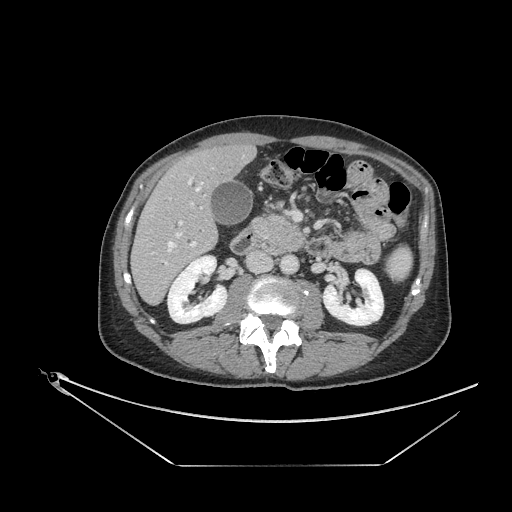 CT
Pancreas at left=254, top=215, right=299, bottom=245.
Pancreatic tumor at left=270, top=222, right=303, bottom=250.